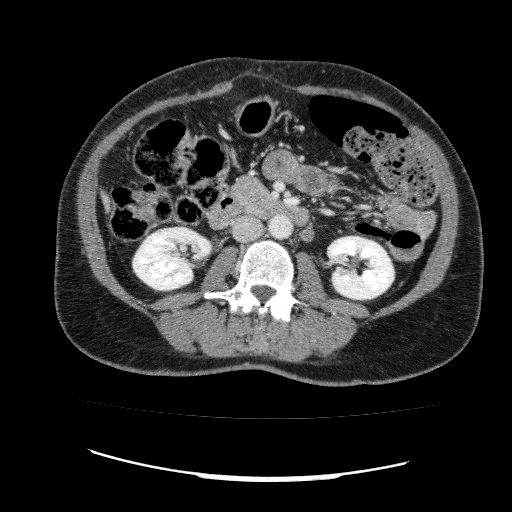 Abdomen; CT image
Kidney at [x1=133, y1=227, x2=210, y2=289], [x1=328, y1=237, x2=393, y2=299].
Liver at [x1=102, y1=191, x2=111, y2=210].